FLAIR magnetic resonance.
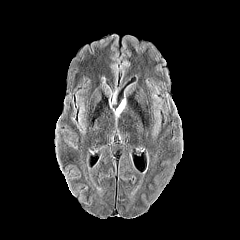
T1-weighted MRI.
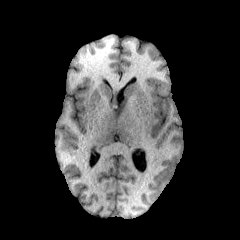
Post-contrast T1-weighted MR.
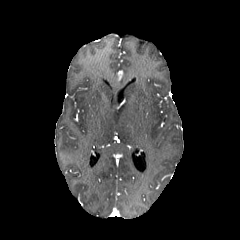
T2-weighted MRI.
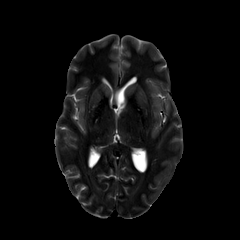
<segmentation>
  <edema>115, 103, 125, 116</edema>
</segmentation>